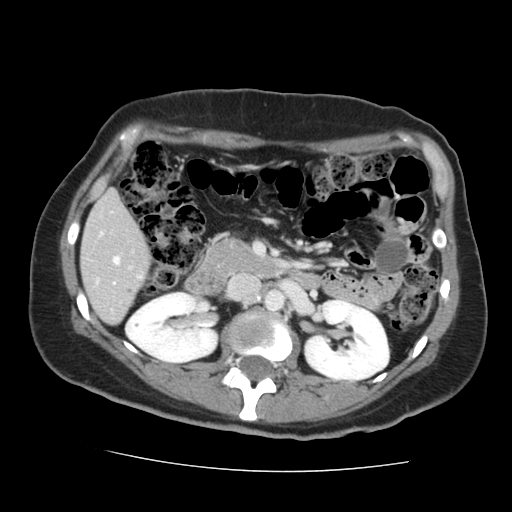 CT scan slice, 512x512 px, Liver
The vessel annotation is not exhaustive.
<segmentation>
  <hepatic_vessel>(113, 257, 118, 263), (100, 233, 101, 235)</hepatic_vessel>
</segmentation>